FLAIR MR image.
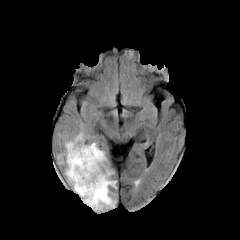
T1-weighted MR.
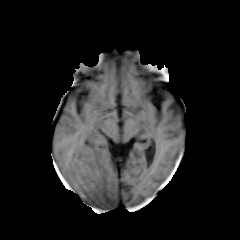
Post-contrast T1-weighted magnetic resonance.
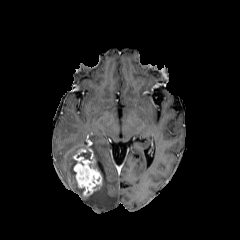
T2-weighted magnetic resonance.
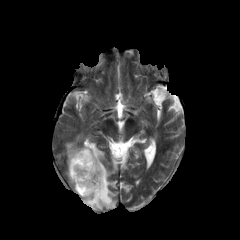
Findings:
* edema: 64 132 86 181, 82 135 116 210
* enhancing tumor: 72 136 102 197
* non-enhancing tumor core: 78 151 90 159, 96 161 104 180